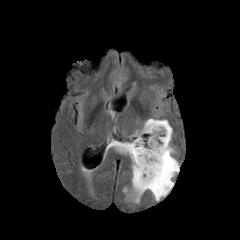
FLAIR magnetic resonance.
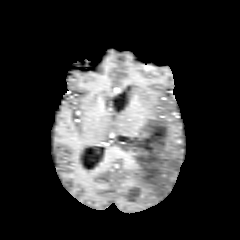
Same slice, T1-weighted MR.
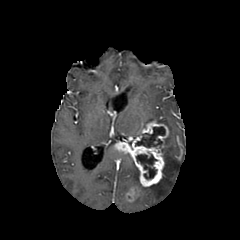
Post-contrast T1-weighted magnetic resonance.
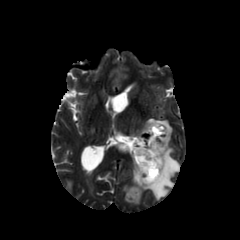
T2-weighted MR.
Head
2 edema regions are bounded by 142,119,179,201; 131,159,138,185. 2 enhancing tumor regions appear at 125,185,141,202; 114,120,169,187. 2 non-enhancing tumor core regions appear at 136,155,156,178; 136,126,166,147.